Slice 69 of 155.
FLAIR MR.
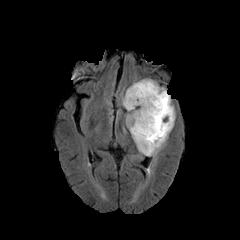
T1-weighted MR.
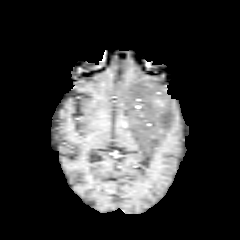
Post-contrast T1-weighted MR.
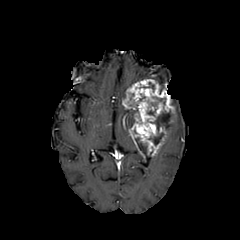
T2-weighted MRI.
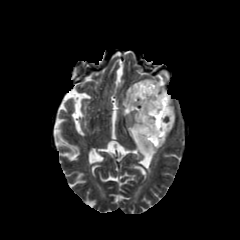
2 edema regions are bounded by box=[122, 104, 176, 161]; box=[120, 90, 127, 102]. 3 non-enhancing tumor core regions are located at box=[134, 98, 142, 117]; box=[151, 96, 165, 110]; box=[146, 111, 173, 145]. The enhancing tumor is at box=[122, 79, 174, 153].